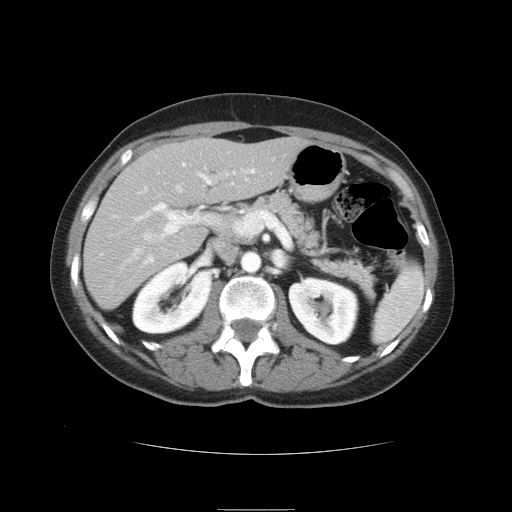

CT scan slice.

• spleen: bbox=[373, 266, 423, 343]